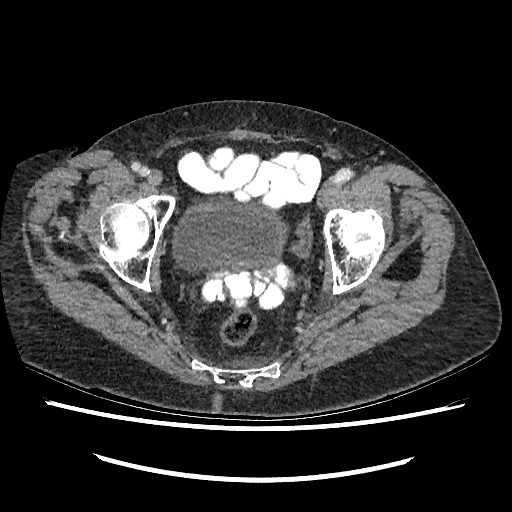 Pelvis. CT.
Segmented structures:
* urinary bladder: box=[173, 193, 289, 273]